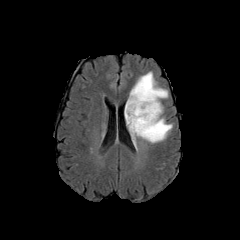
FLAIR magnetic resonance.
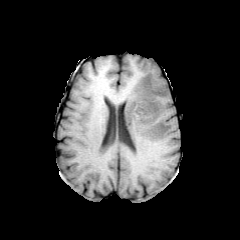
T1-weighted MR image.
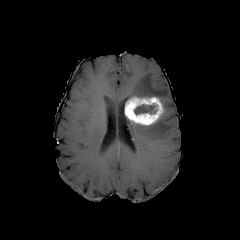
Post-contrast T1-weighted MR.
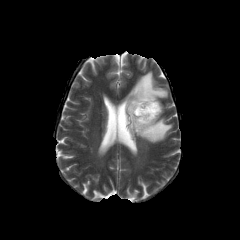
T2-weighted MRI of the same slice.
240x240 px, Brain
{
  "non-enhancing_tumor_core": [
    "[134, 105, 155, 114]"
  ],
  "enhancing_tumor": [
    "[124, 95, 163, 125]"
  ],
  "edema": [
    "[129, 71, 168, 100]",
    "[126, 117, 172, 149]"
  ]
}